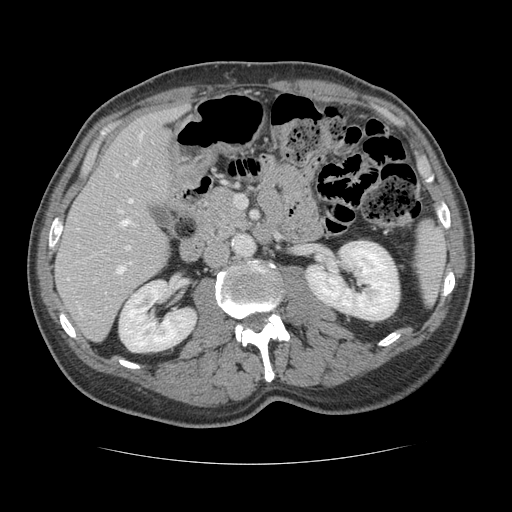

512x512; Computed tomography
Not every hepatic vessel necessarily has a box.
Findings:
* hepatic vessel: (118, 210, 123, 212), (139, 132, 142, 139), (78, 307, 81, 314), (133, 159, 137, 164), (128, 199, 132, 202), (116, 266, 124, 273), (116, 173, 117, 175), (125, 246, 129, 249), (129, 261, 131, 263), (120, 219, 134, 225)